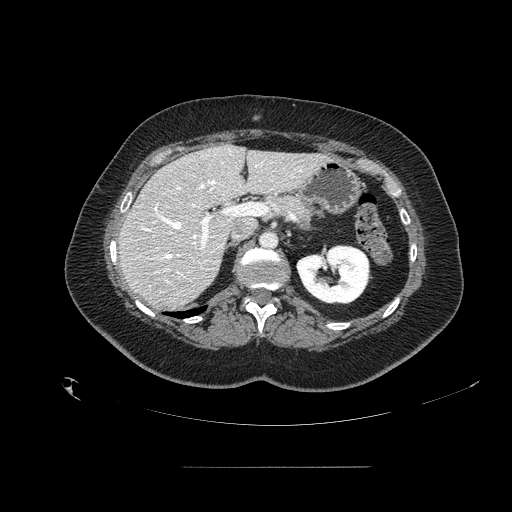 CT image. * pancreas: 263, 193, 317, 231